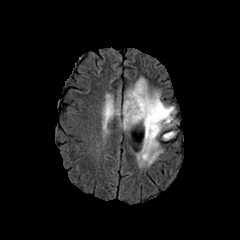
FLAIR MR image.
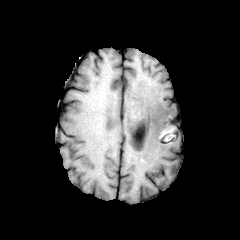
T1-weighted MRI.
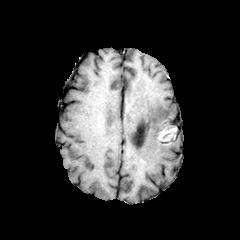
Post-contrast T1-weighted MR image of the same slice.
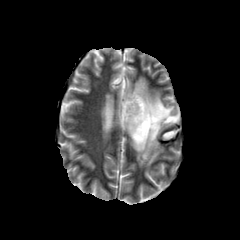
T2-weighted MR image of the same slice.
Brain
Findings:
• non-enhancing tumor core: (121, 96, 137, 119), (159, 129, 175, 140), (140, 102, 174, 140)
• edema: (102, 77, 177, 167)